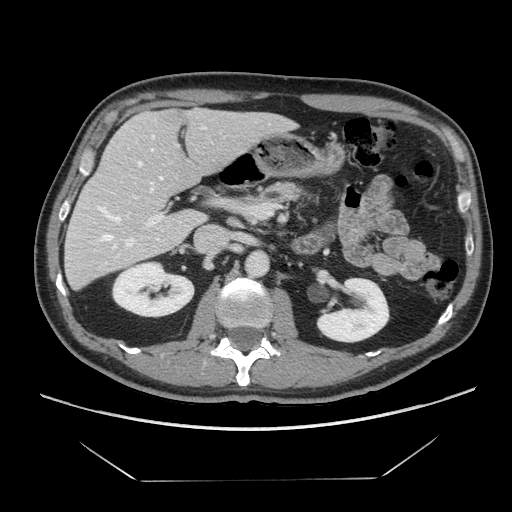

CT.
pancreas: (259,183,303,202)